512x512. Computed tomography. 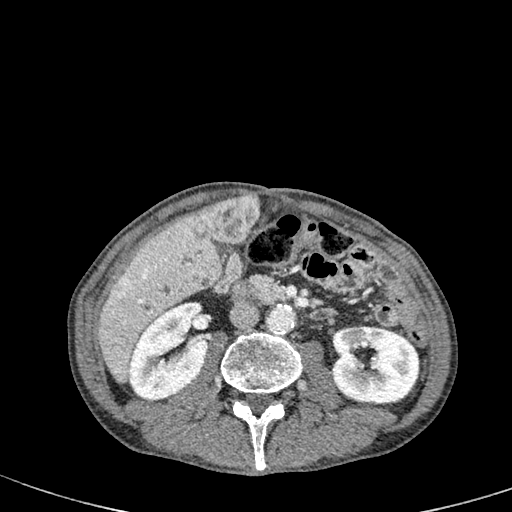
liver_lesion:
  - region(195, 194, 259, 242)
kidney:
  - region(128, 303, 209, 398)
  - region(333, 327, 418, 403)
liver:
  - region(98, 206, 221, 383)